512x512 px; CT; Slice index 27
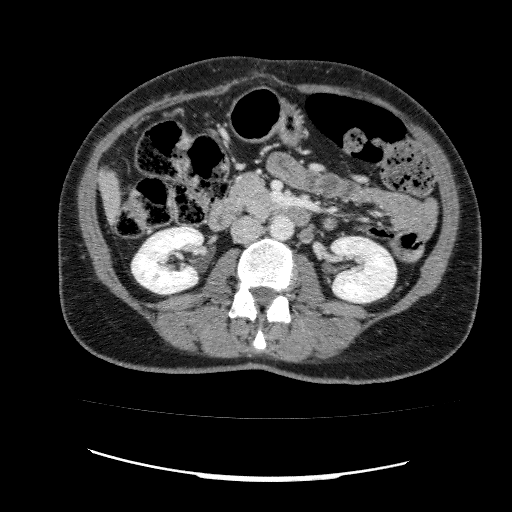

liver:
  - (99,167,119,223)
kidney:
  - (132,227,202,293)
  - (331,237,395,302)